240x240 px
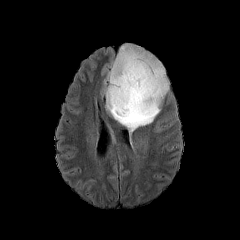
FLAIR MR image.
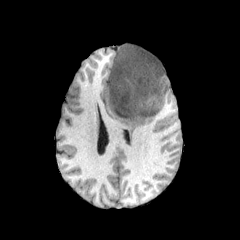
T1-weighted MR image of the same slice.
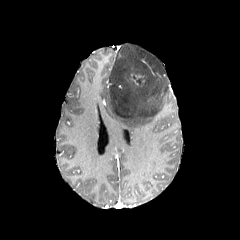
Post-contrast T1-weighted magnetic resonance.
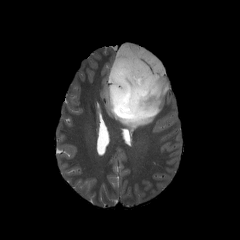
T2-weighted MR.
{
  "edema": [
    "box=[101, 44, 168, 134]"
  ],
  "enhancing_tumor": [
    "box=[129, 73, 147, 83]"
  ]
}